CT image; Slice 275/574

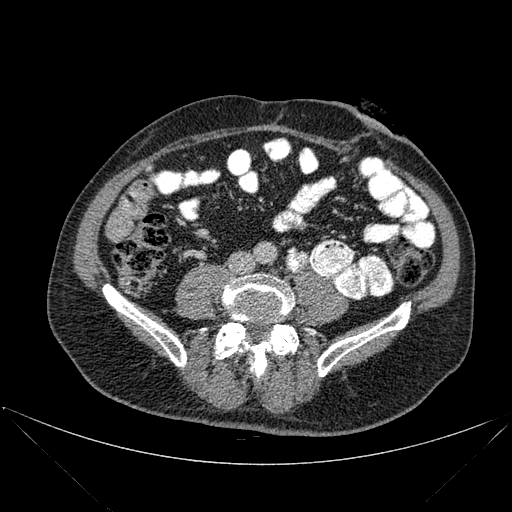 {"bone": [{"x1": 103, "y1": 284, "x2": 186, "y2": 366}, {"x1": 215, "y1": 322, "x2": 298, "y2": 377}, {"x1": 222, "y1": 275, "x2": 294, "y2": 320}, {"x1": 317, "y1": 302, "x2": 410, "y2": 376}]}